FLAIR MRI.
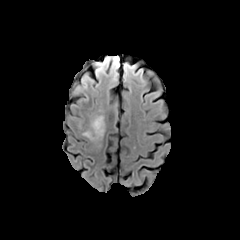
T1-weighted MRI.
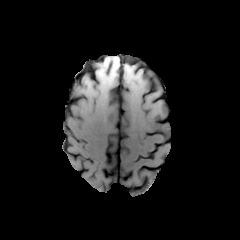
Post-contrast T1-weighted magnetic resonance.
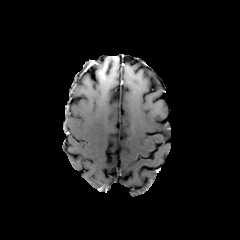
T2-weighted MRI.
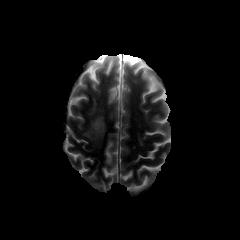
Head
edema:
  - box(108, 66, 117, 81)
  - box(124, 66, 132, 77)
  - box(83, 116, 104, 139)
non-enhancing_tumor_core:
  - box(92, 58, 117, 71)